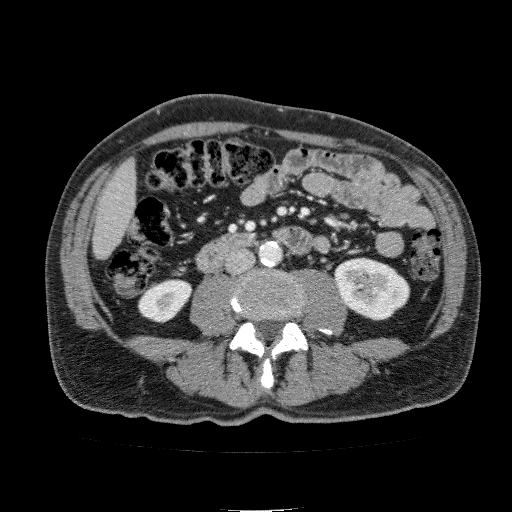 CT slice, Liver
2 kidney regions appear at x1=139 y1=281 x2=190 y2=321, x1=335 y1=259 x2=408 y2=318. The liver is located at x1=92 y1=158 x2=137 y2=259.